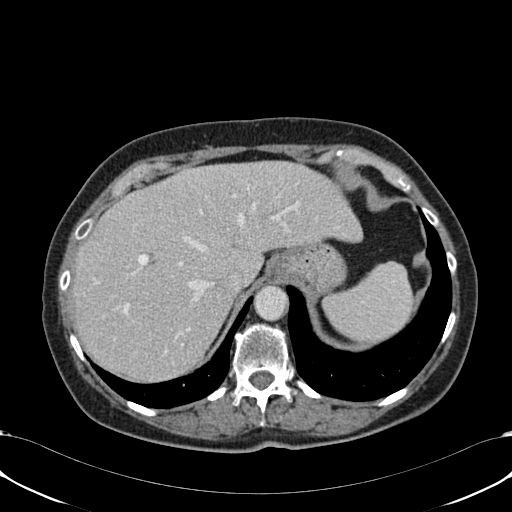

CT | Abdomen

liver: {"x1": 73, "y1": 161, "x2": 360, "y2": 379}